Slice 80/155; Image width 240 mm
FLAIR MR image.
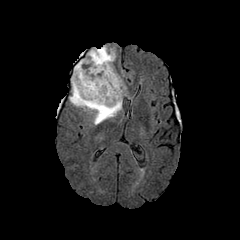
T1-weighted magnetic resonance.
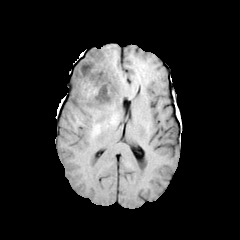
Post-contrast T1-weighted MRI.
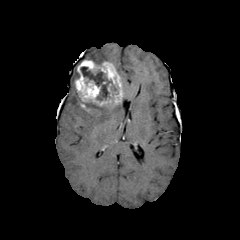
T2-weighted magnetic resonance.
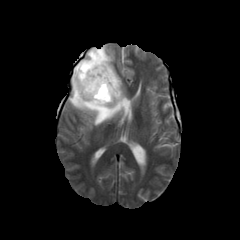
Edema — <box>69,76,122,125</box>, <box>85,45,115,64</box>.
Enhancing tumor — <box>73,57,122,109</box>.
Non-enhancing tumor core — <box>81,67,105,85</box>, <box>97,84,108,100</box>.